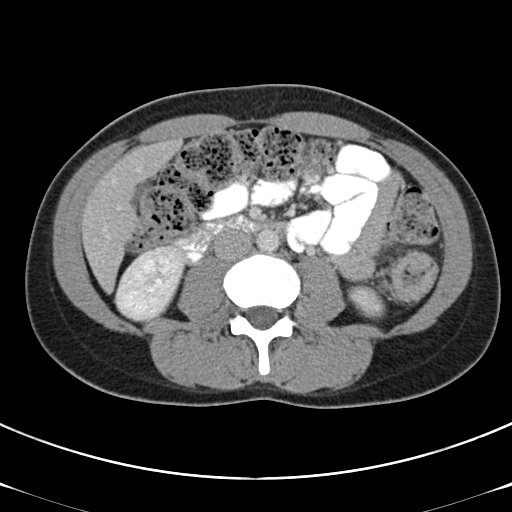 CT slice
The colon tumor lies within (x1=390, y1=252, x2=438, y2=302).